FLAIR magnetic resonance.
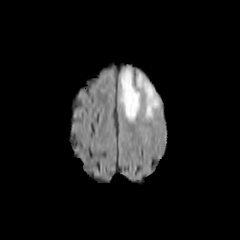
T1-weighted magnetic resonance.
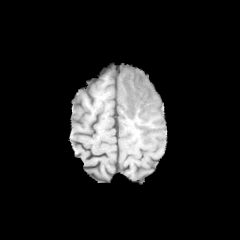
Post-contrast T1-weighted MR.
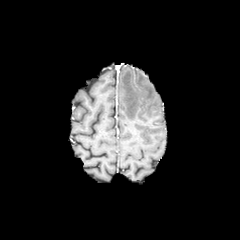
T2-weighted MR image.
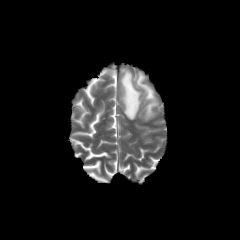
240x240 | Head
Segmented structures:
* edema: x1=136 y1=75 x2=159 y2=119, x1=120 y1=68 x2=140 y2=121